Abdomen | CT scan slice

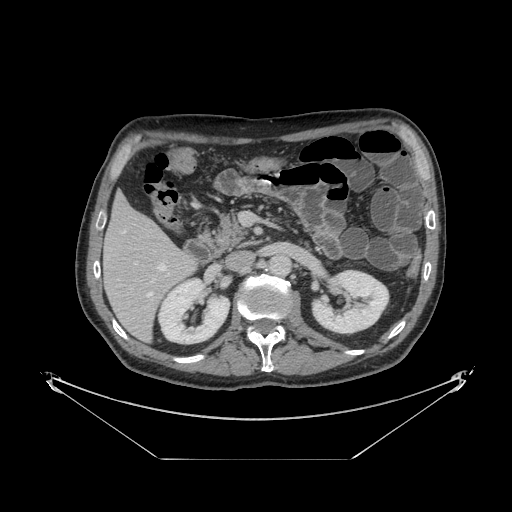
Pancreas = (210, 208, 247, 256).